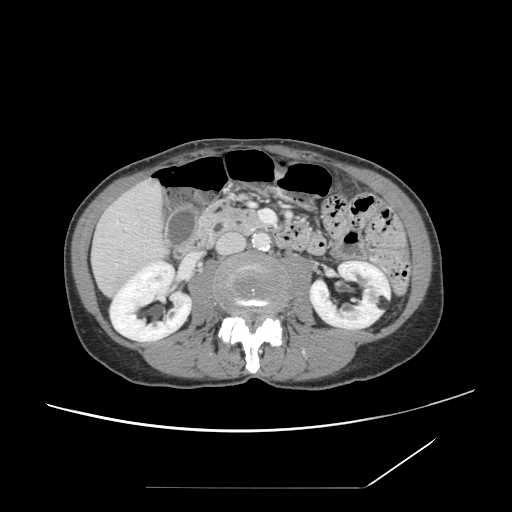 CT scan slice. Image size 512x512.

Pancreas: bounding box region(202, 199, 267, 236).